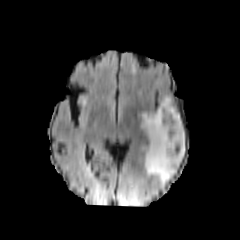
FLAIR magnetic resonance.
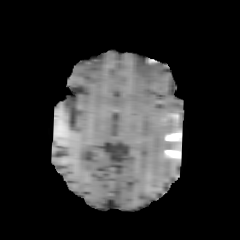
T1-weighted MRI of the same slice.
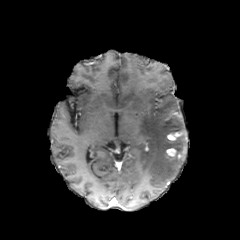
Post-contrast T1-weighted magnetic resonance.
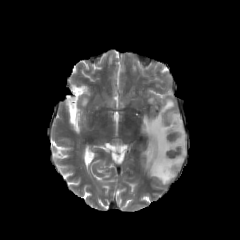
Same slice, T2-weighted MR image.
240x240.
Annotated regions:
• non-enhancing tumor core: x1=166 y1=148 x2=181 y2=157
• edema: x1=140 y1=95 x2=186 y2=188
• enhancing tumor: x1=167 y1=131 x2=180 y2=140, x1=167 y1=148 x2=176 y2=156